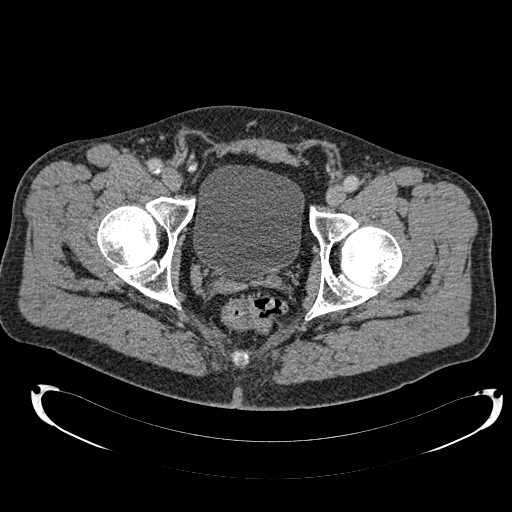
Lower abdomen; 512x512; CT
{"urinary_bladder": ["box=[193, 165, 304, 281]"]}